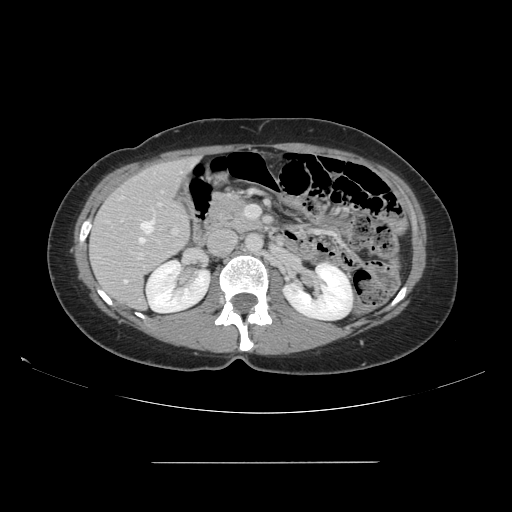

Computed tomography

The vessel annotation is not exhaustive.
7 hepatic vessel regions appear at 124 280 126 283, 120 196 123 198, 158 203 161 205, 139 237 144 243, 138 253 142 258, 140 210 154 233, 172 229 177 234.